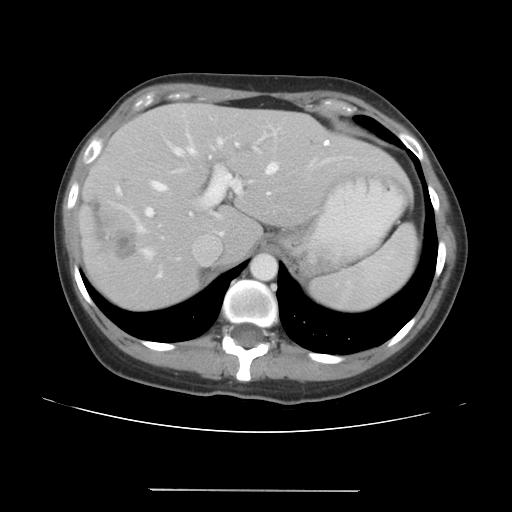 CT scan slice
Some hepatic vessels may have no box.
The principal 15 hepatic vessel regions (of 16) appear at x1=213, y1=213, x2=220, y2=217; x1=265, y1=162, x2=277, y2=174; x1=116, y1=187, x2=119, y2=191; x1=219, y1=140, x2=219, y2=144; x1=166, y1=127, x2=197, y2=156; x1=144, y1=207, x2=153, y2=216; x1=189, y1=212, x2=192, y2=215; x1=197, y1=165, x2=242, y2=208; x1=116, y1=205, x2=147, y2=233; x1=157, y1=268, x2=162, y2=277; x1=152, y1=182, x2=165, y2=190; x1=254, y1=143, x2=257, y2=147; x1=141, y1=247, x2=154, y2=259; x1=236, y1=142, x2=239, y2=145; x1=209, y1=155, x2=211, y2=158. The liver tumor is at x1=85, y1=200, x2=133, y2=258.